FLAIR MR.
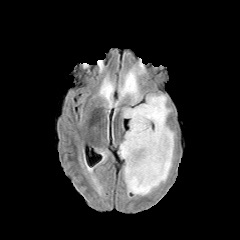
T1-weighted MRI.
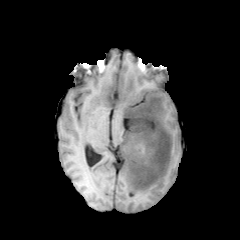
Post-contrast T1-weighted magnetic resonance.
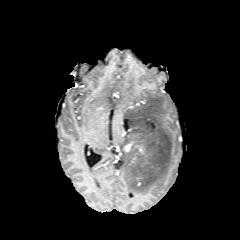
T2-weighted MR.
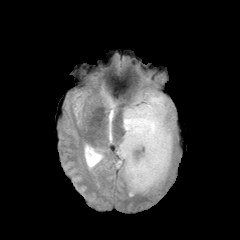
Brain.
The enhancing tumor is located at {"x1": 124, "y1": 142, "x2": 131, "y2": 151}. 4 edema regions are bounded by {"x1": 132, "y1": 135, "x2": 147, "y2": 160}, {"x1": 124, "y1": 66, "x2": 175, "y2": 195}, {"x1": 120, "y1": 154, "x2": 127, "y2": 180}, {"x1": 101, "y1": 87, "x2": 114, "y2": 106}. The non-enhancing tumor core appears at {"x1": 120, "y1": 96, "x2": 171, "y2": 193}.